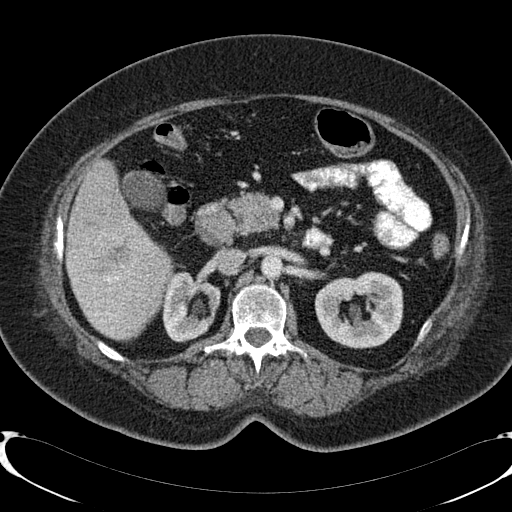
Abdomen. CT.
{"kidney": ["l=315, t=272, r=402, b=347", "l=160, t=268, r=219, b=341"], "liver_lesion": ["l=97, t=245, r=128, b=273"], "liver": ["l=67, t=159, r=171, b=338"]}